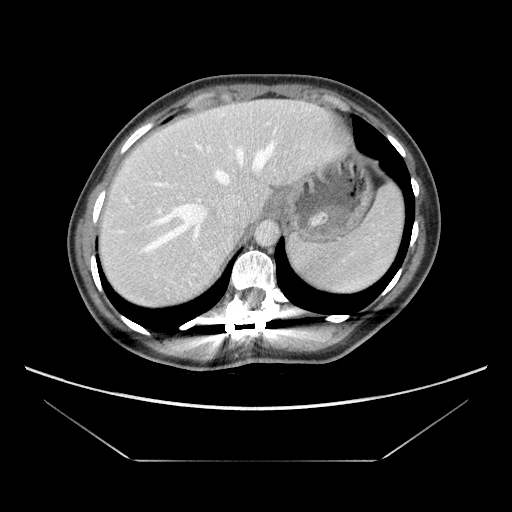

512x512 px; CT image
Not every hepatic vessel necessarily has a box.
<segmentation>
  <hepatic_vessel>(143,199,206,252), (222,214,223,216), (230,197,240,204), (234,147,243,165), (214,168,229,184), (252,140,275,172), (158,184,163,184)</hepatic_vessel>
</segmentation>